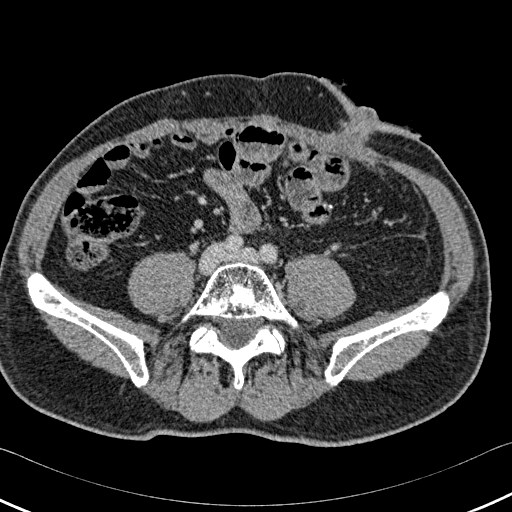

CT image
bone: 28:273:158:386, 190:325:284:389, 183:262:297:327, 320:292:448:385